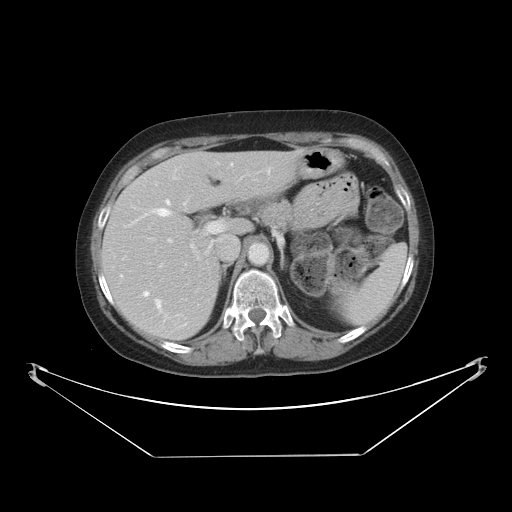 Abdomen. 512x512 px. CT scan slice. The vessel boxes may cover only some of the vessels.
10 hepatic vessel regions are located at bbox=[155, 299, 160, 308]; bbox=[166, 200, 169, 204]; bbox=[183, 203, 185, 205]; bbox=[168, 239, 171, 242]; bbox=[190, 244, 193, 247]; bbox=[152, 208, 169, 215]; bbox=[144, 291, 148, 295]; bbox=[268, 171, 269, 172]; bbox=[231, 164, 232, 165]; bbox=[120, 274, 122, 276].